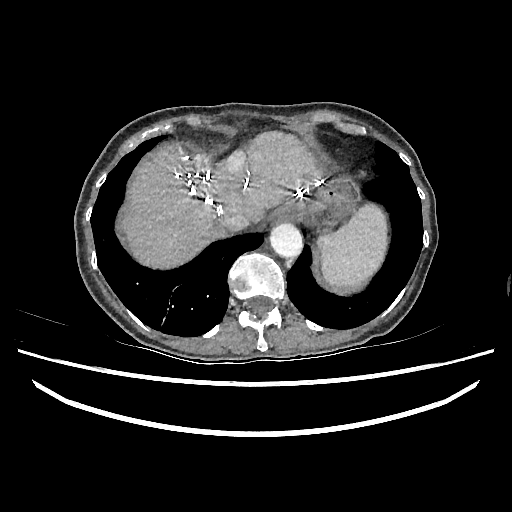 512x512 px; CT
<segmentation>
  <liver>box=[122, 133, 319, 267]</liver>
</segmentation>